CT scan slice. 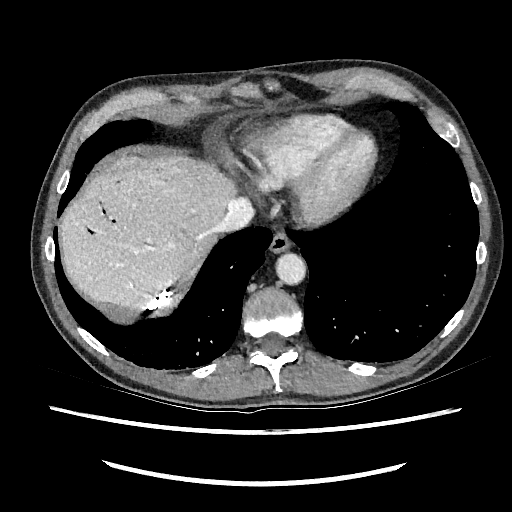 liver:
  - [60,154,237,309]